CT slice. Abdomen. Field of view 360x360 mm.

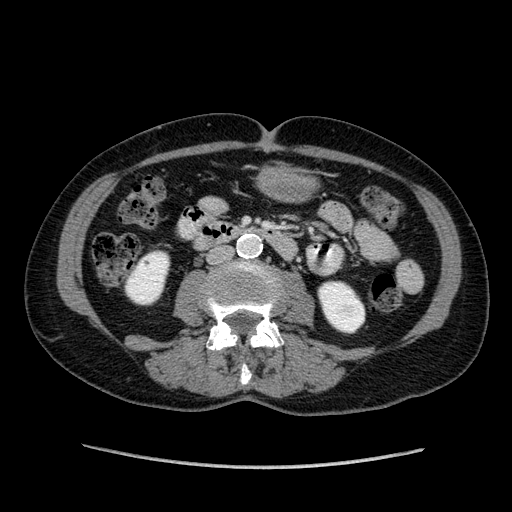

Annotated regions:
* kidney: rect(126, 253, 168, 303); rect(319, 283, 364, 331)